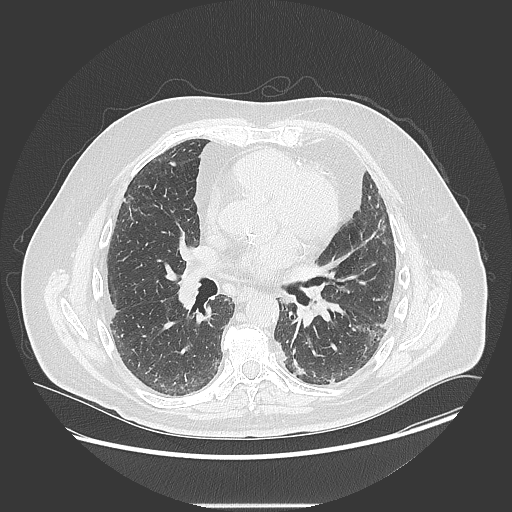 CT
2 lung tumor regions appear at rect(273, 336, 307, 376); rect(279, 298, 293, 309).